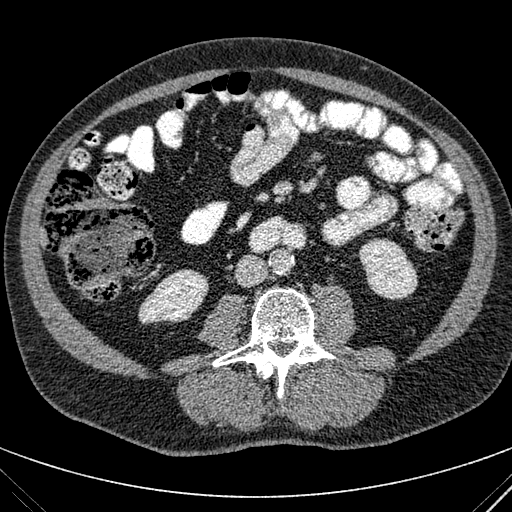
Abdomen; CT
Kidney — bbox(138, 270, 207, 323); bbox(359, 239, 417, 298).
Liver — bbox(40, 226, 45, 248).